CT scan slice | Image size 512x512 | Slice 497/671

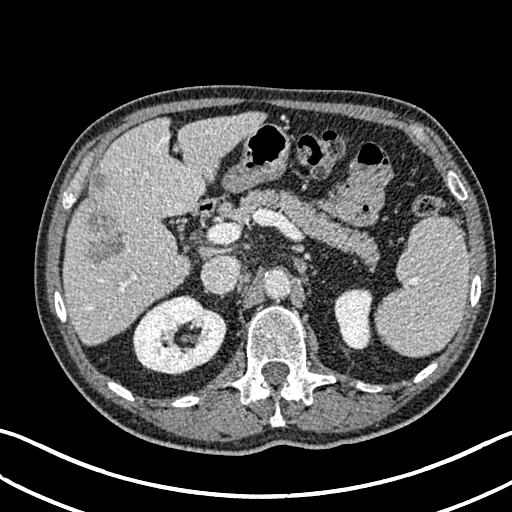 The liver appears at box(64, 112, 264, 343). 2 hepatic lesion regions appear at box(91, 172, 105, 188); box(88, 211, 124, 263). 2 kidney regions are located at box(335, 290, 371, 348); box(134, 296, 225, 373).